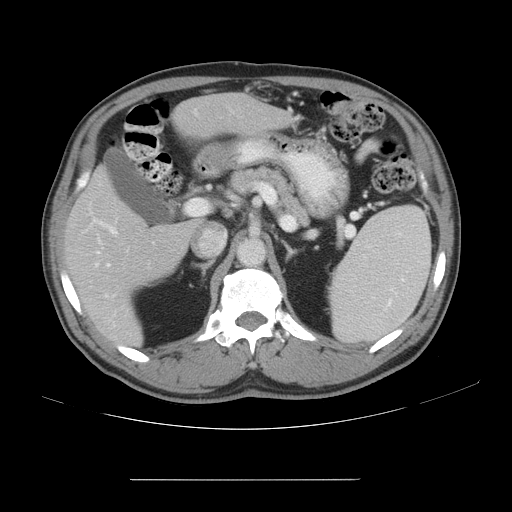

CT image, Abdomen
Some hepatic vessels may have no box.
Annotated regions:
- hepatic vessel: l=107, t=264, r=109, b=265; l=91, t=218, r=116, b=234; l=105, t=295, r=107, b=297; l=127, t=248, r=128, b=252; l=97, t=236, r=103, b=248; l=97, t=251, r=100, b=253; l=148, t=264, r=149, b=268; l=95, t=263, r=98, b=266